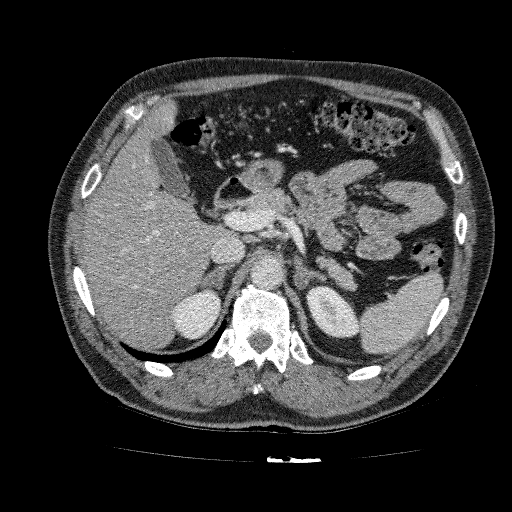

512x512. CT scan slice.

{
  "kidney": [
    "[307,287,358,336]",
    "[172,290,219,338]"
  ],
  "liver": [
    "[81,98,236,348]"
  ]
}